Slice 104 of 155; Head; Field of view 240 mm wide, 1.00 mm slice spacing
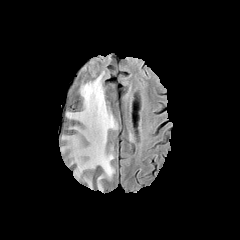
FLAIR magnetic resonance.
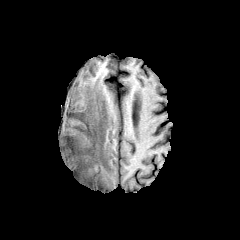
Same slice, T1-weighted MR.
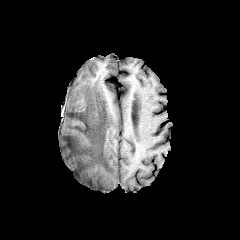
Same slice, post-contrast T1-weighted MR.
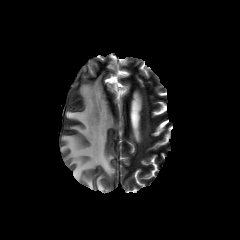
T2-weighted magnetic resonance of the same slice.
Edema = 62, 74, 117, 191.